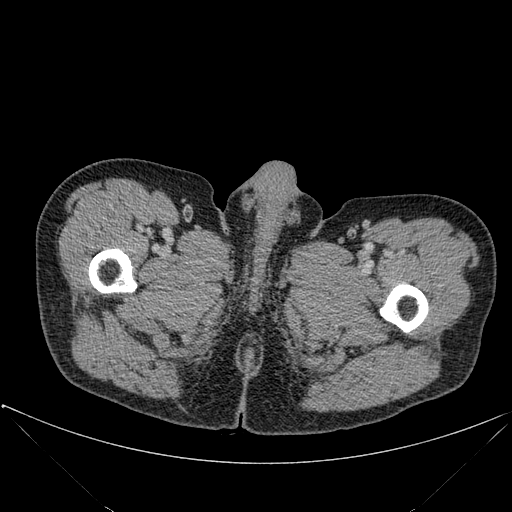

CT image, 512x512 px

2 bone regions appear at rect(89, 249, 136, 292); rect(380, 284, 428, 332).